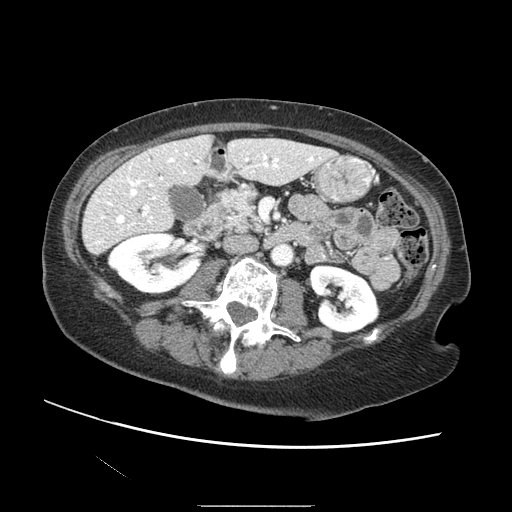 Abdomen | CT image
Pancreatic tumor: left=229, top=193, right=251, bottom=217.
Pancreas: left=218, top=187, right=265, bottom=233.